Computed tomography 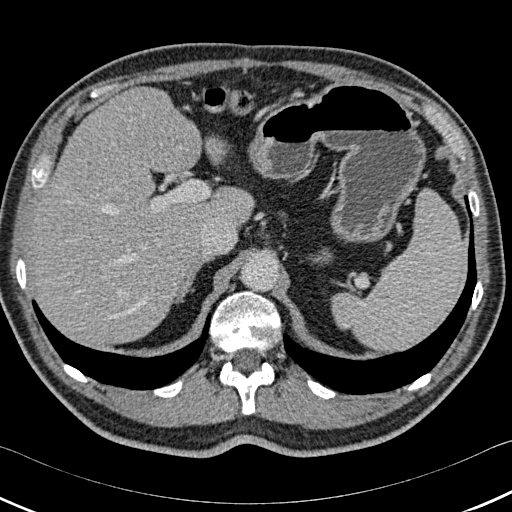
bone:
  - region(32, 165, 47, 187)
  - region(472, 281, 482, 309)
  - region(408, 374, 430, 390)
  - region(63, 365, 87, 382)
  - region(220, 362, 273, 414)
  - region(16, 259, 25, 288)
  - region(308, 380, 335, 398)
  - region(154, 381, 182, 397)
  - region(468, 190, 479, 216)
  - region(210, 292, 280, 352)
lung:
  - region(32, 300, 211, 389)
  - region(283, 195, 476, 394)
liver:
  - region(207, 137, 222, 160)
  - region(34, 86, 254, 343)